FLAIR magnetic resonance.
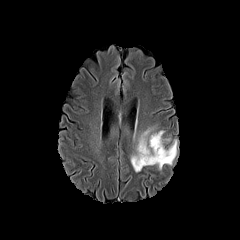
T1-weighted MRI.
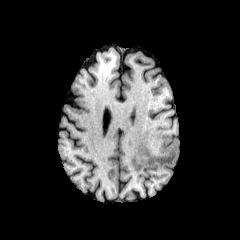
Post-contrast T1-weighted magnetic resonance.
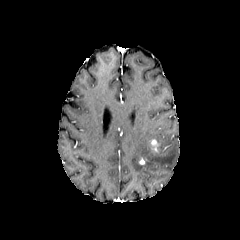
T2-weighted MR image.
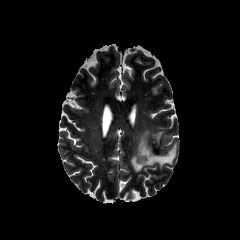
Image size 240x240. Head.
<segmentation>
  <enhancing_tumor>137:156:149:165, 150:137:166:156</enhancing_tumor>
  <edema>130:127:176:172</edema>
</segmentation>